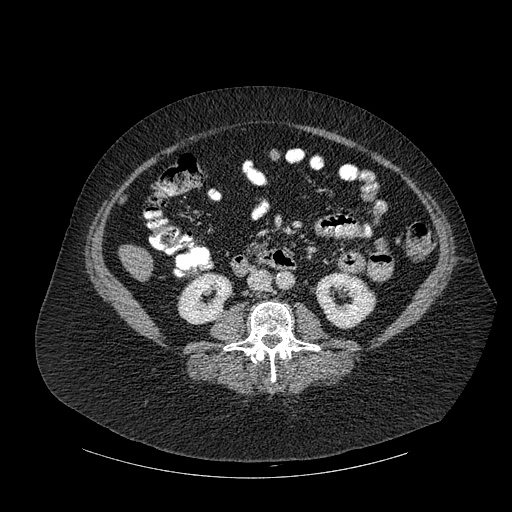 CT slice; Liver
The bone appears at (223,302,319,382). The liver is at (119,245,152,281). 2 kidney regions appear at (179,274,231,323), (316,273,374,327).